Image width 496 mm; Abdomen; 512x512; CT scan slice

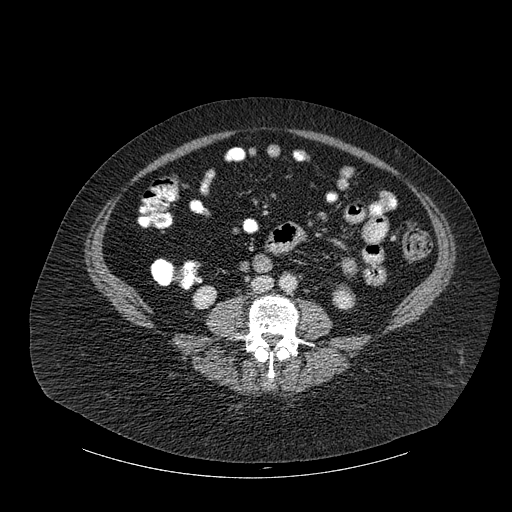

Bone = <bbox>239, 296, 304, 379</bbox>.
Kidney = <bbox>193, 286, 215, 308</bbox>, <bbox>334, 290, 352, 308</bbox>.